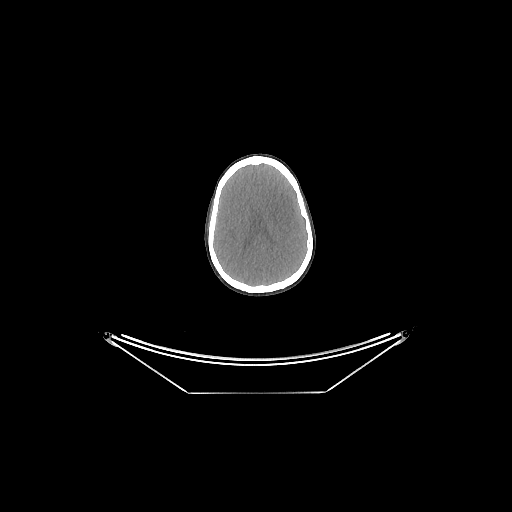

CT.
The brain is bounded by 213,163,307,286.